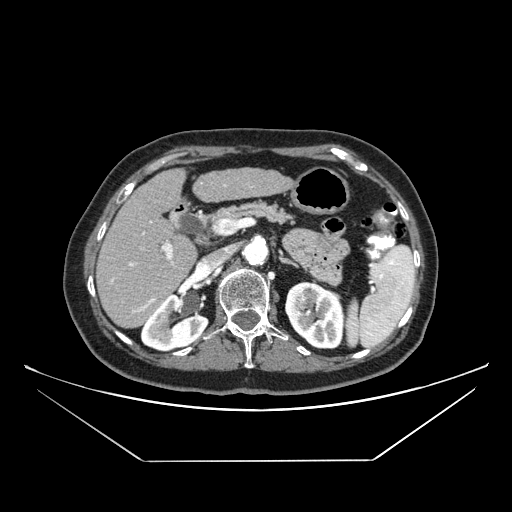

CT slice; Abdomen
pancreas:
  - bbox=[177, 201, 294, 244]